Image size 512x512 | CT slice

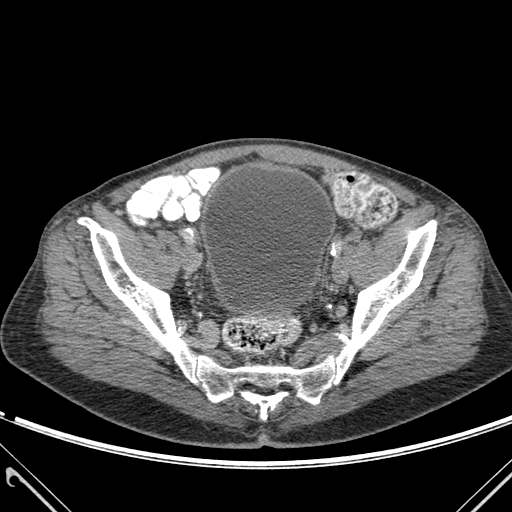

The urinary bladder is bounded by (204,168,333,310). 2 bone regions are located at (241,392,287,419), (78,217,436,404).